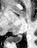
Hippocampus, Image size 37x48, MRI
posterior hippocampus: rect(11, 35, 22, 42)